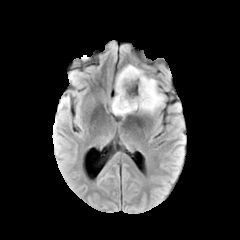
FLAIR MR image.
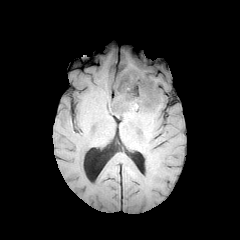
Same slice, T1-weighted MRI.
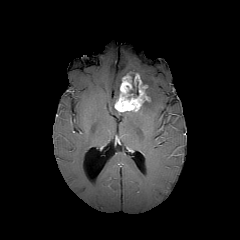
Post-contrast T1-weighted magnetic resonance.
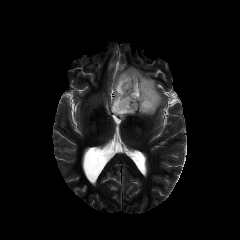
Same slice, T2-weighted MR.
Head; 240x240
Annotated regions:
• enhancing tumor: (114, 72, 150, 113)
• edema: (116, 65, 165, 114)
• non-enhancing tumor core: (138, 97, 151, 113), (128, 74, 139, 96), (110, 77, 135, 115), (142, 80, 151, 96)